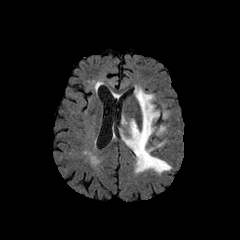
FLAIR MR image.
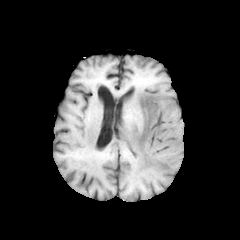
T1-weighted MR.
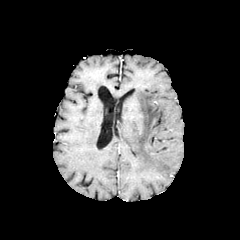
Post-contrast T1-weighted MR image.
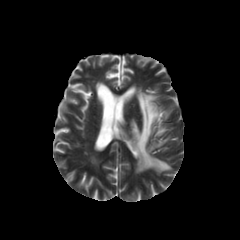
T2-weighted MR.
240x240, Brain
2 edema regions are bounded by bbox(120, 86, 172, 173); bbox(155, 125, 167, 137).